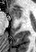

MRI slice
anterior hippocampus: (10, 6, 21, 18)